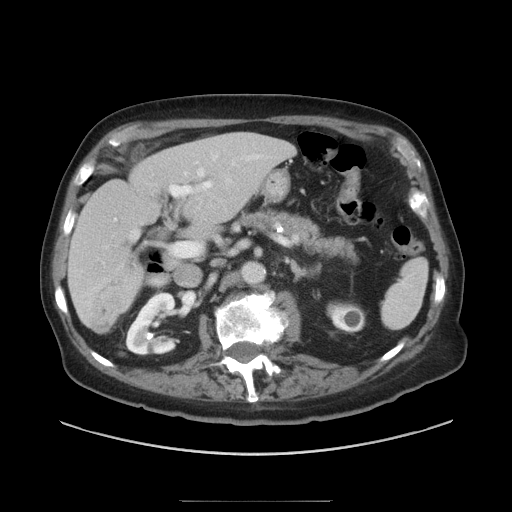 CT slice
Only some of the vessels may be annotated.
8 hepatic vessel regions are bounded by box=[232, 161, 234, 165]; box=[169, 181, 212, 196]; box=[114, 218, 116, 221]; box=[170, 242, 202, 257]; box=[247, 155, 259, 159]; box=[130, 230, 137, 237]; box=[212, 154, 217, 159]; box=[198, 168, 204, 176]. The liver tumor lies within box=[91, 286, 124, 327].